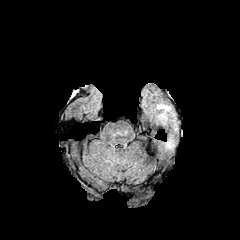
FLAIR MRI.
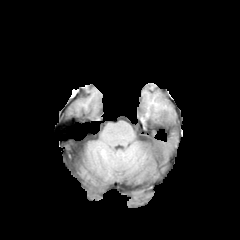
T1-weighted MRI of the same slice.
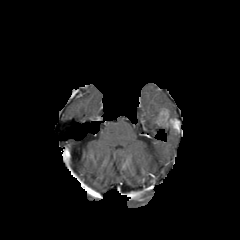
Post-contrast T1-weighted MRI.
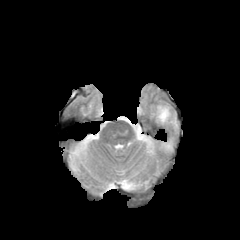
T2-weighted MR.
240x240, Head
2 enhancing tumor regions are located at x1=156, y1=108, x2=180, y2=134; x1=161, y1=142, x2=171, y2=151. 2 edema regions are bounded by x1=154, y1=103, x2=175, y2=120; x1=166, y1=137, x2=174, y2=149.